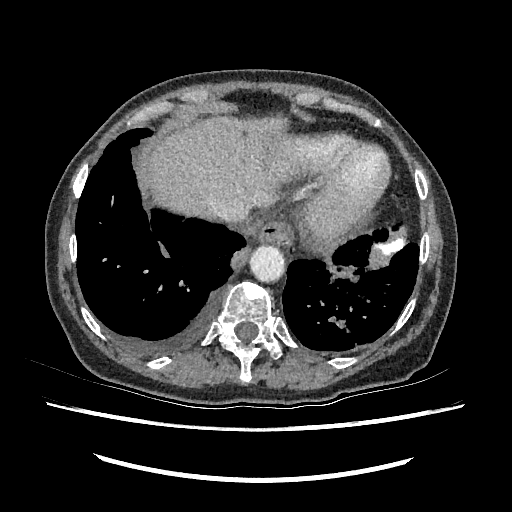
Computed tomography
{
  "liver": [
    "147:116:303:217"
  ]
}